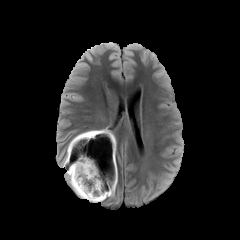
FLAIR MR.
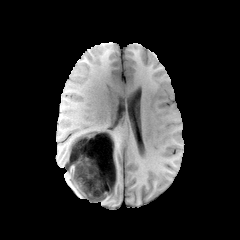
T1-weighted MR of the same slice.
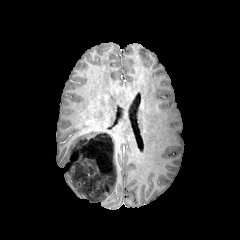
Same slice, post-contrast T1-weighted magnetic resonance.
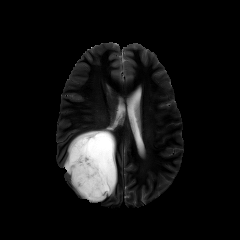
T2-weighted magnetic resonance.
Head
Edema — left=67, top=171, right=87, bottom=198; left=63, top=134, right=79, bottom=164; left=90, top=179, right=117, bottom=201; left=106, top=138, right=114, bottom=163.
Non-enhancing tumor core — left=64, top=129, right=115, bottom=200.